Slice 69 of 151, CT scan slice, 512x512 px, Liver

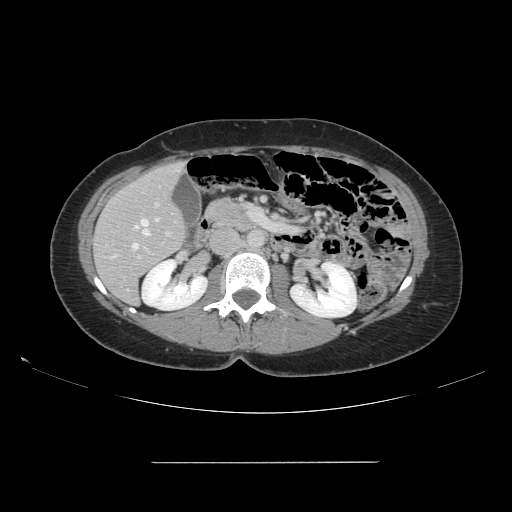 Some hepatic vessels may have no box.
<segmentation>
  <hepatic_vessel>box=[132, 244, 137, 249]; box=[156, 219, 158, 220]; box=[145, 248, 147, 250]; box=[155, 203, 157, 205]; box=[138, 255, 140, 257]; box=[111, 255, 117, 258]; box=[141, 219, 149, 235]; box=[175, 170, 178, 170]; box=[166, 232, 169, 235]; box=[134, 226, 138, 228]</hepatic_vessel>
</segmentation>